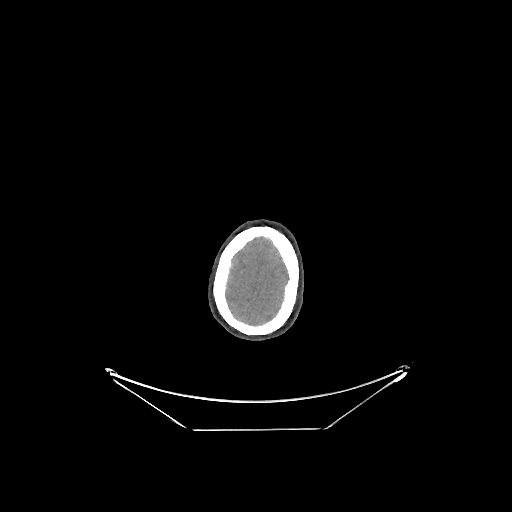

Brain; Image size 512x512; CT scan slice
Annotated regions:
* brain: region(225, 236, 289, 325)